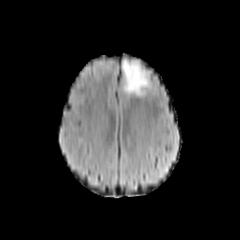
FLAIR magnetic resonance.
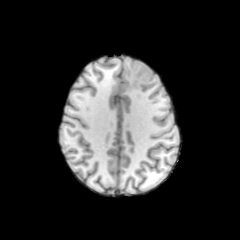
T1-weighted MR.
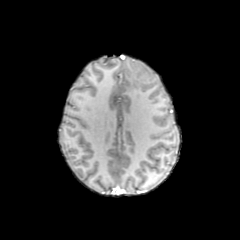
Post-contrast T1-weighted MR of the same slice.
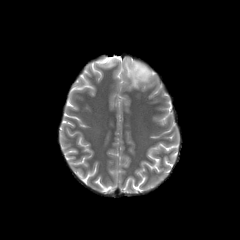
Same slice, T2-weighted MR image.
<segmentation>
  <edema>122, 59, 143, 95</edema>
  <non-enhancing_tumor_core>130, 64, 153, 89</non-enhancing_tumor_core>
</segmentation>